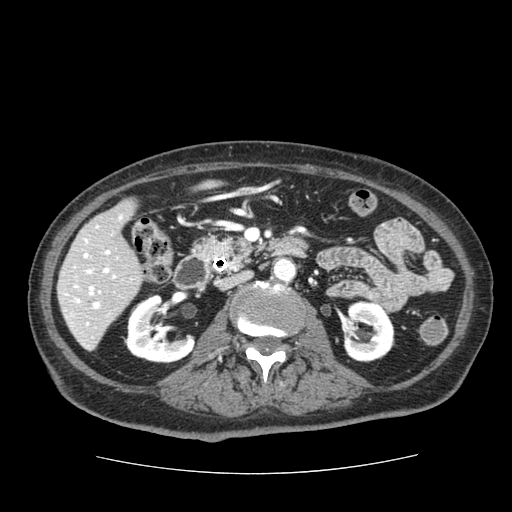 CT slice. The pancreas is bounded by [194,233,251,270].